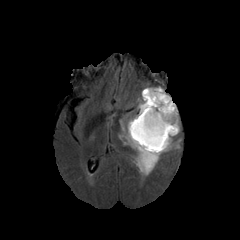
FLAIR MR image.
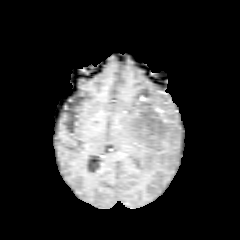
Same slice, T1-weighted magnetic resonance.
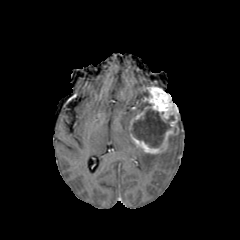
Post-contrast T1-weighted MR.
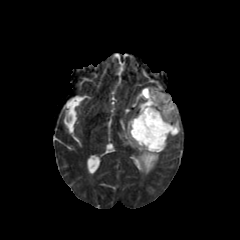
Same slice, T2-weighted MR image.
Head
Enhancing tumor: bounding box l=129, t=86, r=179, b=154.
Non-enhancing tumor core: bounding box l=131, t=108, r=170, b=148.
Edema: bounding box l=137, t=98, r=144, b=112; l=123, t=121, r=161, b=175; l=162, t=136, r=180, b=152.